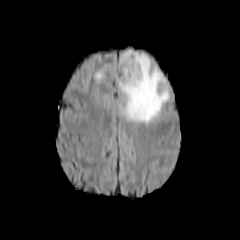
FLAIR MR.
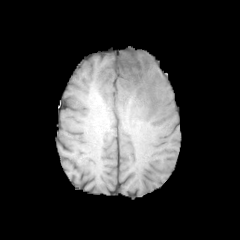
T1-weighted MR image.
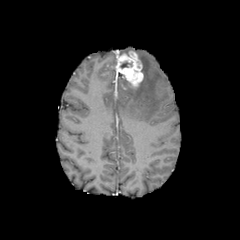
Post-contrast T1-weighted magnetic resonance.
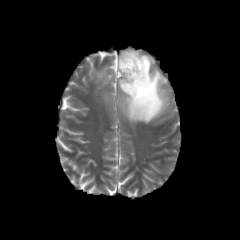
T2-weighted MR of the same slice.
2 non-enhancing tumor core regions are bounded by 120:60:133:69, 116:74:137:89. The enhancing tumor is located at 114:50:143:86. 2 edema regions are bounded by 94:72:105:79, 119:52:169:123.